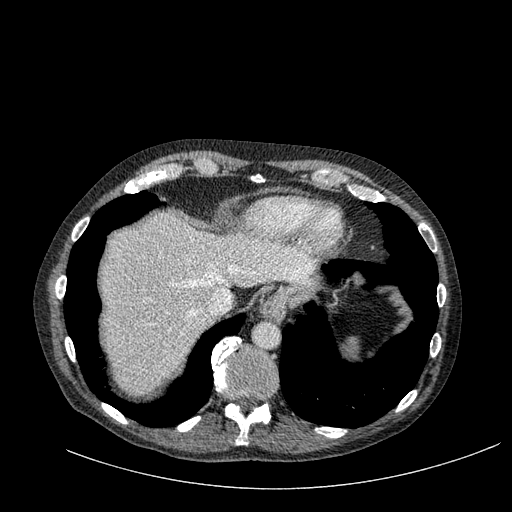
CT, Abdomen
liver: bbox=[101, 212, 313, 394]